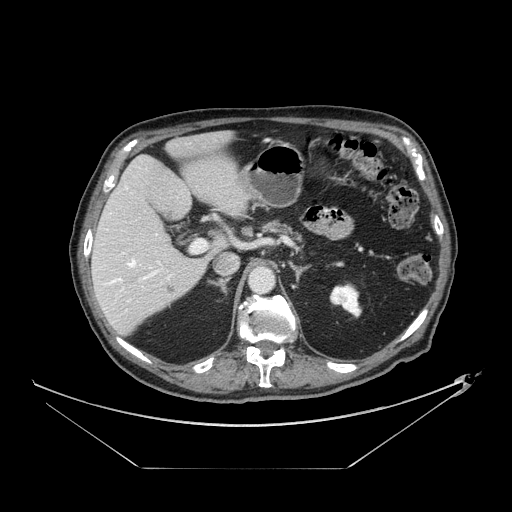
CT

{"pancreas": ["x1=265, y1=222, x2=298, y2=237"]}